Image width 240 mm. Head.
FLAIR magnetic resonance.
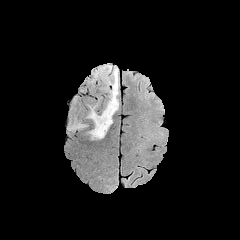
T1-weighted magnetic resonance.
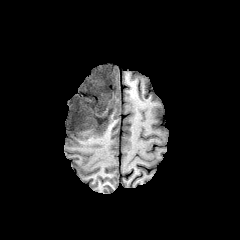
Post-contrast T1-weighted MR.
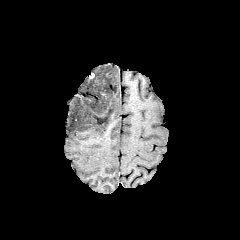
T2-weighted MR.
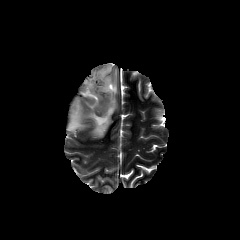
2 edema regions are located at [x1=86, y1=65, x2=119, y2=139], [x1=68, y1=116, x2=85, y2=131].